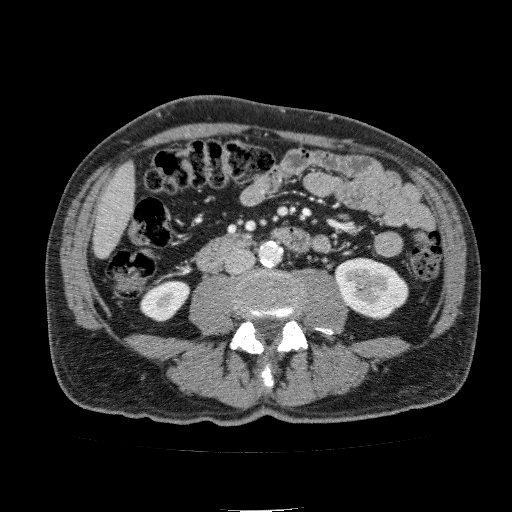
Computed tomography | 512x512 | Liver

{
  "kidney": [
    "336, 259, 407, 317",
    "141, 282, 188, 320"
  ],
  "liver": [
    "93, 161, 135, 258"
  ]
}